FLAIR MR.
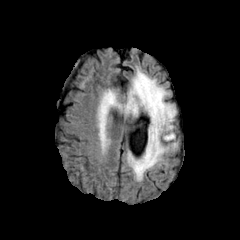
T1-weighted MRI.
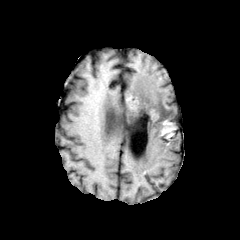
Post-contrast T1-weighted MR image.
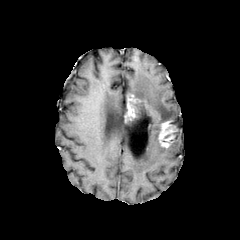
T2-weighted MR.
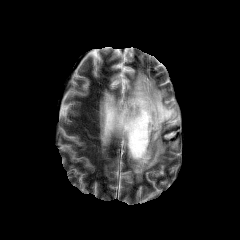
240x240 px.
Non-enhancing tumor core — (x1=134, y1=97, x2=169, y2=124), (x1=162, y1=127, x2=172, y2=138).
Enhancing tumor — (x1=159, y1=121, x2=171, y2=137), (x1=125, y1=95, x2=138, y2=117).
Edema — (x1=98, y1=69, x2=177, y2=181).